Head
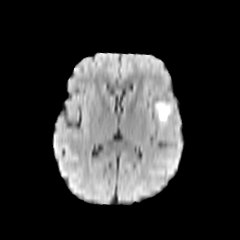
FLAIR MRI.
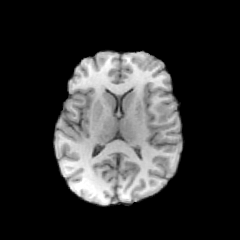
Same slice, T1-weighted MRI.
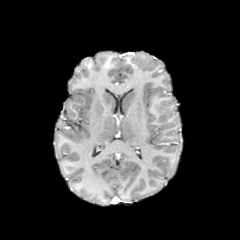
Post-contrast T1-weighted MRI.
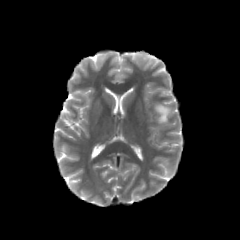
T2-weighted magnetic resonance of the same slice.
<segmentation>
  <non-enhancing_tumor_core><box>157,104,174,122</box></non-enhancing_tumor_core>
  <edema><box>155,102,166,115</box></edema>
</segmentation>